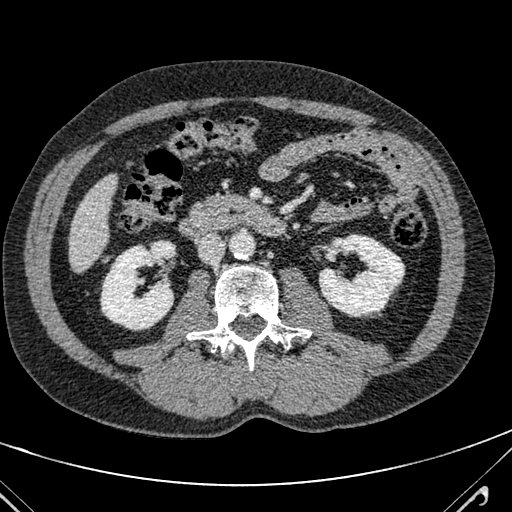 Abdomen. CT scan slice. Liver at [70,176,116,269].